CT scan slice; Slice index 419

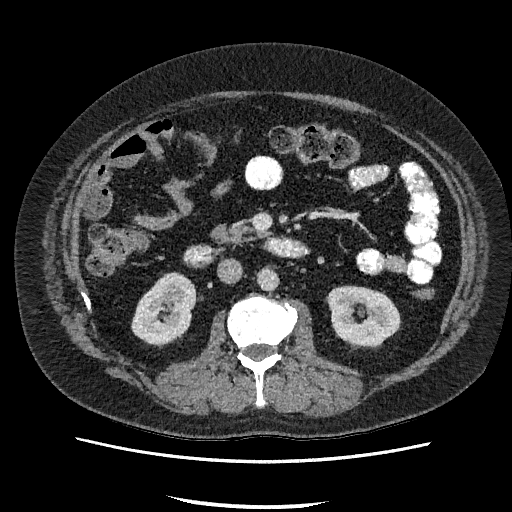
kidney:
  - <bbox>132, 275, 195, 343</bbox>
  - <bbox>329, 287, 399, 344</bbox>